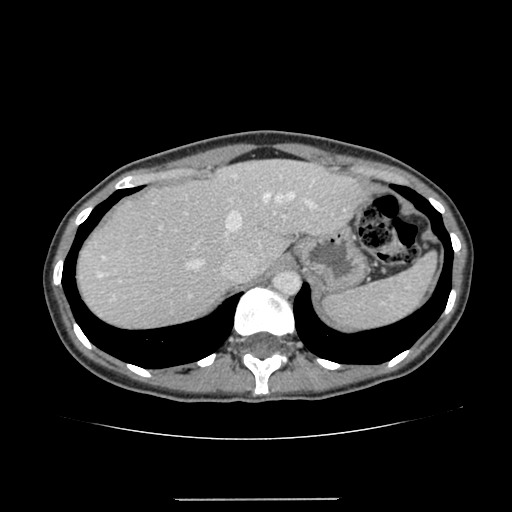
CT
The liver appears at bbox(77, 160, 371, 330).